CT slice. Abdomen. Image size 512x512. Slice index 47. 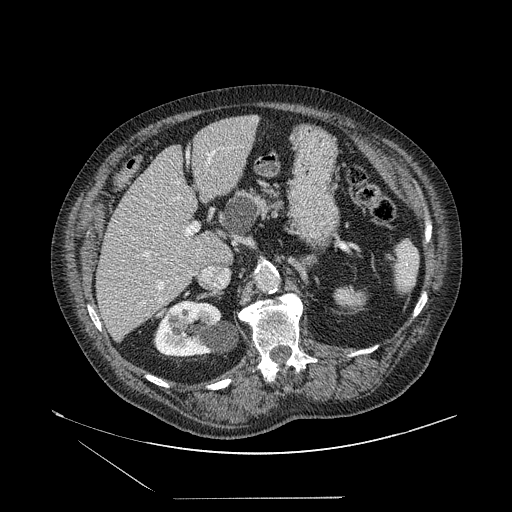 Pancreatic tumor = (x1=226, y1=195, x2=258, y2=234).
Pancreas = (x1=222, y1=186, x2=277, y2=233).